CT image; Abdomen; 512x512 px; Field of view 458x458 mm; Slice index 50

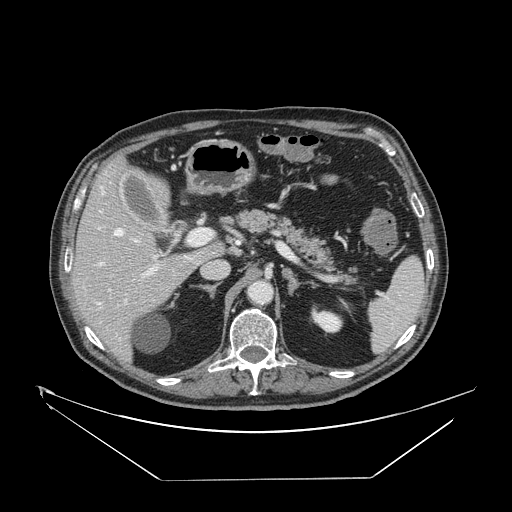
Pancreas = left=218, top=207, right=358, bottom=279.